CT image | 512x512 px | Liver

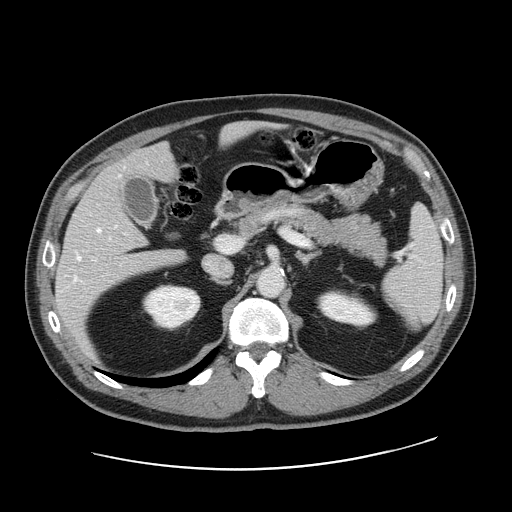 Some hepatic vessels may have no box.
<segmentation>
  <hepatic_vessel><box>84,348,91,354</box>, <box>92,257,96,259</box>, <box>138,235,145,244</box>, <box>161,144,166,146</box>, <box>74,276,82,281</box>, <box>118,174,120,176</box>, <box>76,253,81,259</box>, <box>97,228,100,231</box>, <box>135,250,183,258</box>, <box>222,121,269,139</box></hepatic_vessel>
</segmentation>